CT, Slice 16 of 54 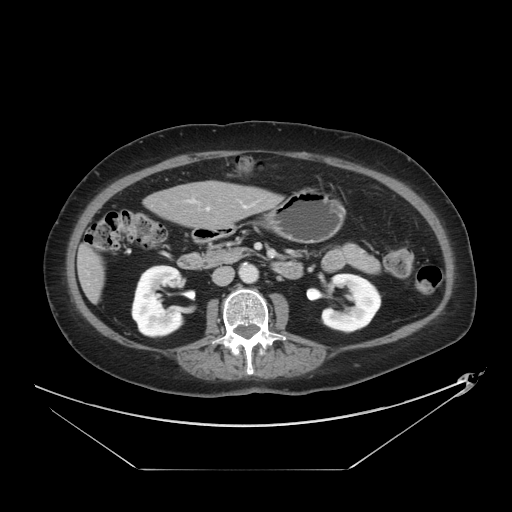

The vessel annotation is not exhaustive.
Annotated regions:
• hepatic vessel: [188, 200, 194, 201], [243, 205, 249, 207], [207, 207, 208, 209]